Brain; Slice index 29
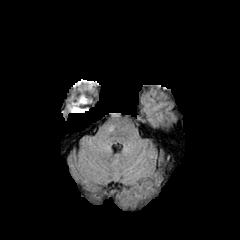
FLAIR MRI.
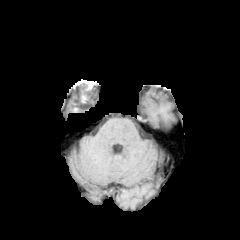
Same slice, T1-weighted MR.
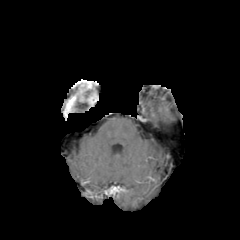
Post-contrast T1-weighted MR.
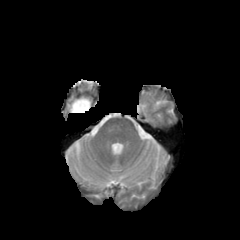
T2-weighted MR.
Edema = {"x1": 67, "y1": 95, "x2": 84, "y2": 110}.